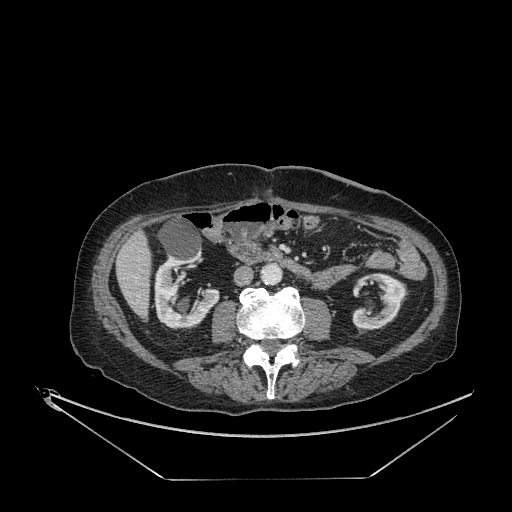

Computed tomography | 512x512 | Liver
Kidney at rect(353, 273, 405, 329); rect(155, 256, 218, 327).
Liver at rect(116, 231, 150, 317).